Brain
FLAIR magnetic resonance.
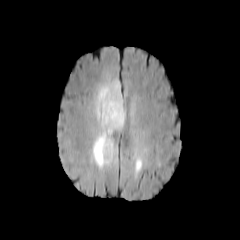
T1-weighted MRI.
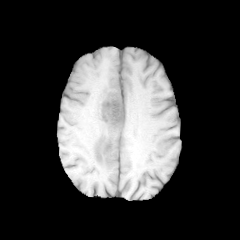
Post-contrast T1-weighted MRI.
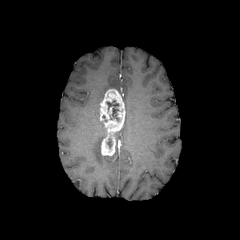
T2-weighted MR.
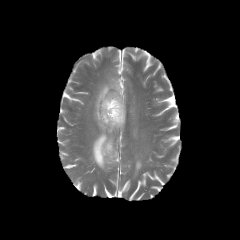
enhancing tumor: l=99, t=88, r=125, b=155 | edema: l=135, t=159, r=142, b=171; l=93, t=81, r=123, b=170 | non-enhancing tumor core: l=106, t=100, r=120, b=120